CT scan slice
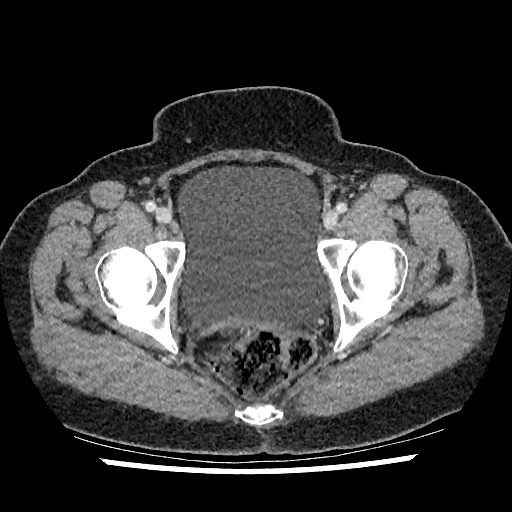 Segmented structures:
* urinary bladder: x1=178 y1=166 x2=330 y2=331